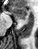
MR image
Segmented structures:
• anterior hippocampus: [11,7,26,20]